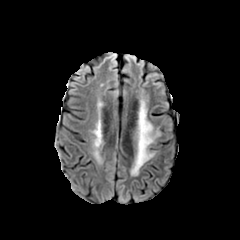
FLAIR MRI.
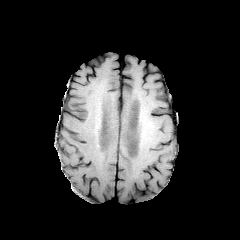
T1-weighted magnetic resonance of the same slice.
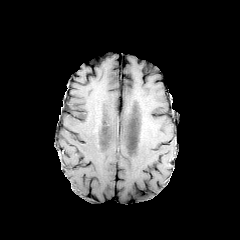
Post-contrast T1-weighted MR image.
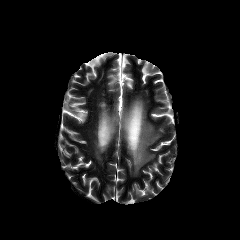
Same slice, T2-weighted MR.
The edema is at rect(133, 101, 154, 173).